FLAIR MRI.
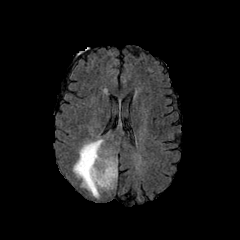
T1-weighted MR.
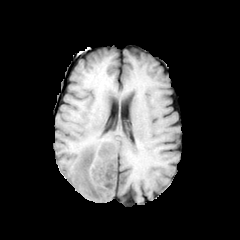
Post-contrast T1-weighted MRI.
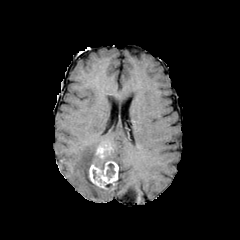
T2-weighted MR.
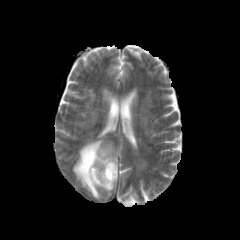
Head
edema:
  - x1=73, y1=138, x2=103, y2=198
enhancing_tumor:
  - x1=89, y1=145, x2=117, y2=189